Field of view 400x400 mm. Computed tomography. Slice 518/654. Abdomen.
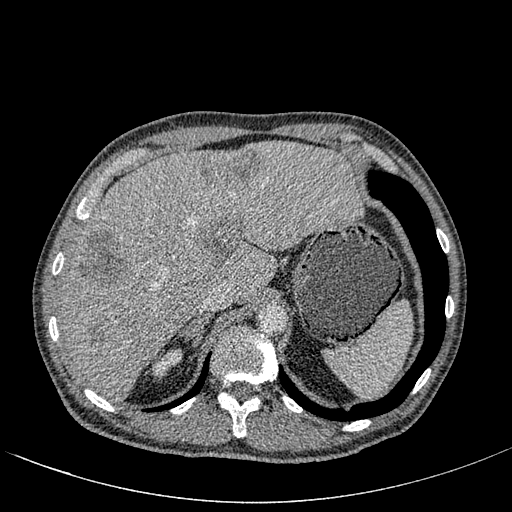

focal liver lesion: bbox(79, 230, 130, 287); bbox(90, 322, 105, 339); bbox(200, 217, 243, 263); bbox(203, 149, 263, 186) | liver: bbox(60, 140, 363, 399) | kidney: bbox(152, 349, 181, 377)